FLAIR MR.
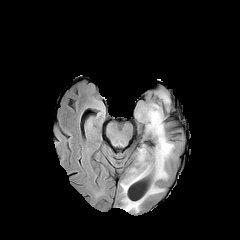
T1-weighted MR image.
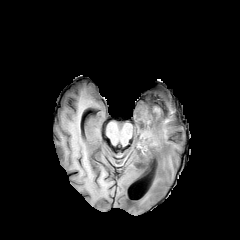
Post-contrast T1-weighted MR.
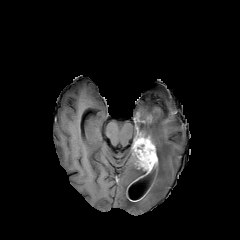
T2-weighted MR.
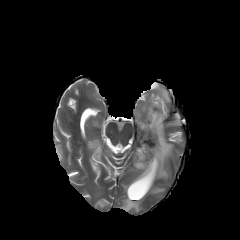
Brain
{
  "enhancing_tumor": [
    "x1=137 y1=146 x2=157 y2=176"
  ],
  "edema": [
    "x1=120 y1=102 x2=175 y2=211",
    "x1=158 y1=91 x2=169 y2=104"
  ],
  "non-enhancing_tumor_core": [
    "x1=134 y1=137 x2=154 y2=157"
  ]
}